FLAIR MRI.
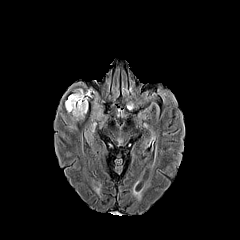
T1-weighted MR.
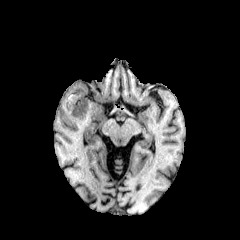
Post-contrast T1-weighted MR image.
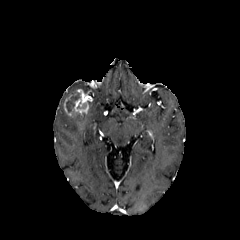
T2-weighted MR image.
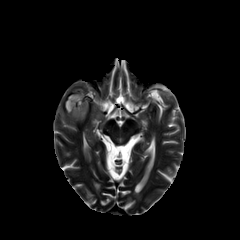
Annotated regions:
- non-enhancing tumor core: l=66, t=96, r=80, b=112
- edema: l=66, t=124, r=77, b=130; l=70, t=115, r=85, b=123
- enhancing tumor: l=63, t=89, r=91, b=118